Slice 66/155, Image size 240x240
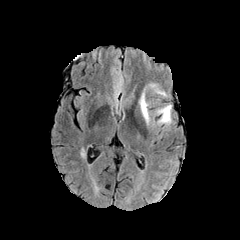
FLAIR MR.
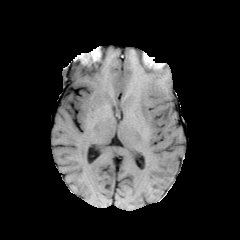
T1-weighted MR image.
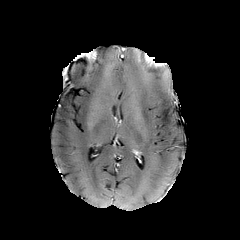
Same slice, post-contrast T1-weighted MRI.
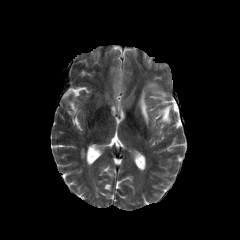
Same slice, T2-weighted MR.
2 edema regions are located at (139,89,172,125), (152,89,166,97).